FLAIR MR image.
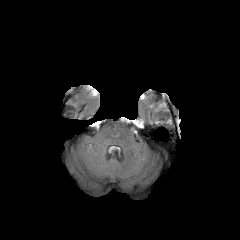
T1-weighted MR.
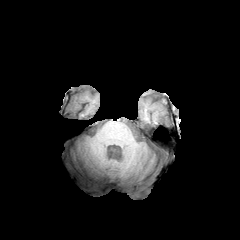
Post-contrast T1-weighted magnetic resonance.
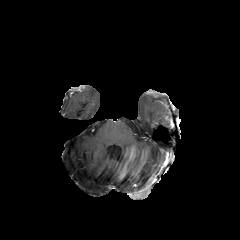
T2-weighted MR image.
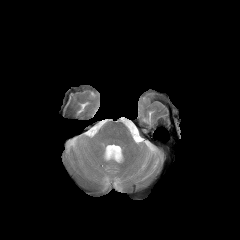
Head | 240x240 px
edema:
  - [102, 144, 120, 160]